240x240 px, Slice 119 of 155
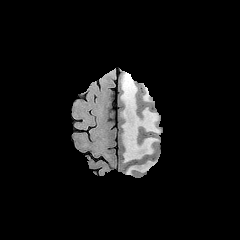
FLAIR MRI.
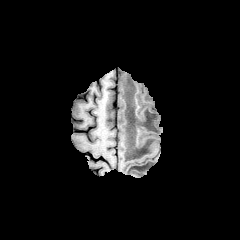
T1-weighted MR image.
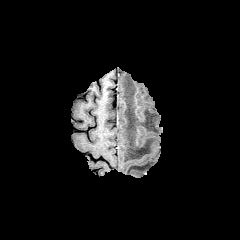
Post-contrast T1-weighted MR image.
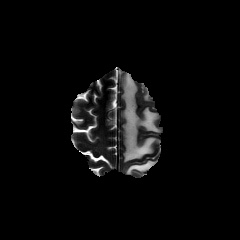
T2-weighted magnetic resonance of the same slice.
* edema: 121, 73, 157, 162; 126, 160, 152, 173